FLAIR MRI.
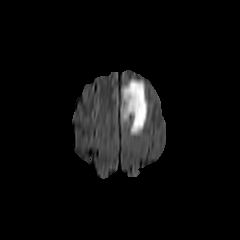
T1-weighted MRI.
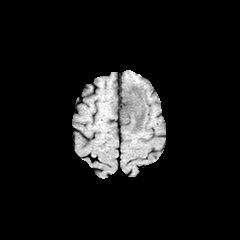
Post-contrast T1-weighted MR image.
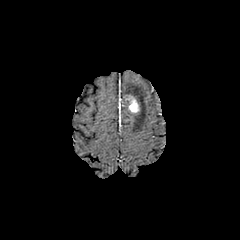
T2-weighted MR image.
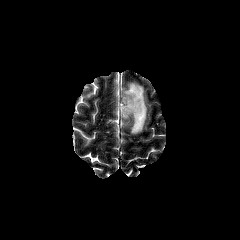
edema: {"x1": 121, "y1": 79, "x2": 148, "y2": 135} | enhancing tumor: {"x1": 124, "y1": 95, "x2": 138, "y2": 113}